Liver | 512x512 | Slice index 348 | Computed tomography
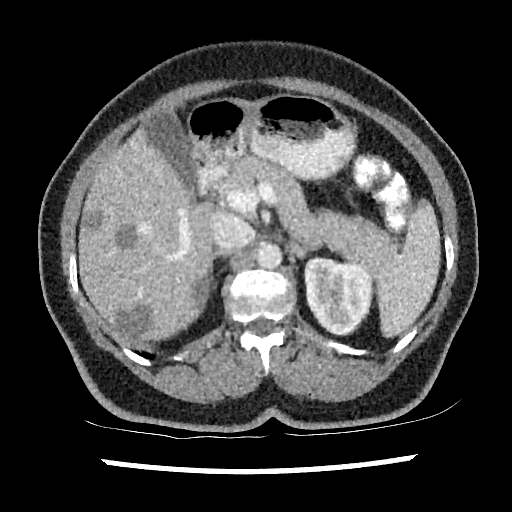
<segmentation>
  <liver>bbox=[78, 127, 212, 341]</liver>
  <focal_liver_lesion>bbox=[115, 305, 153, 340]; bbox=[193, 279, 207, 307]; bbox=[82, 212, 101, 230]; bbox=[116, 225, 135, 246]</focal_liver_lesion>
  <kidney>bbox=[305, 259, 370, 334]</kidney>
</segmentation>